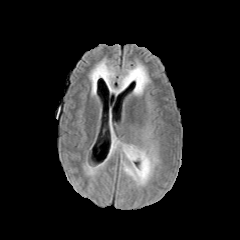
FLAIR MRI.
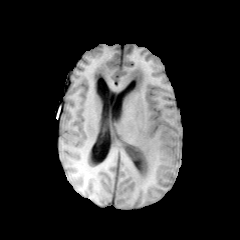
T1-weighted MRI of the same slice.
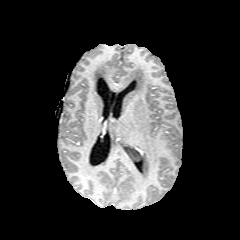
Post-contrast T1-weighted MR image.
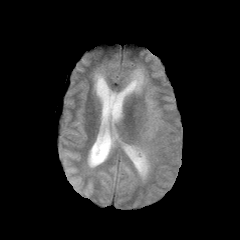
Same slice, T2-weighted magnetic resonance.
Head
non-enhancing_tumor_core:
  - [x1=124, y1=145, x2=148, y2=177]
edema:
  - [x1=121, y1=122, x2=158, y2=184]
  - [x1=112, y1=62, x2=149, y2=95]
  - [x1=92, y1=68, x2=109, y2=81]
  - [x1=108, y1=130, x2=131, y2=156]